FLAIR MR image.
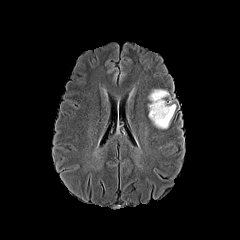
T1-weighted MR image.
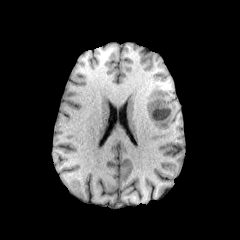
Post-contrast T1-weighted magnetic resonance.
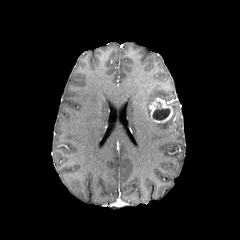
T2-weighted MR.
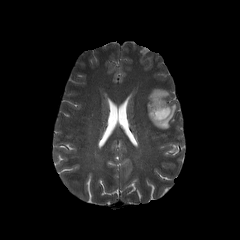
Brain
2 edema regions are bounded by [152,104,176,129], [147,89,175,101]. The non-enhancing tumor core is bounded by [153,108,171,119]. The enhancing tumor lies within [147,97,173,122].